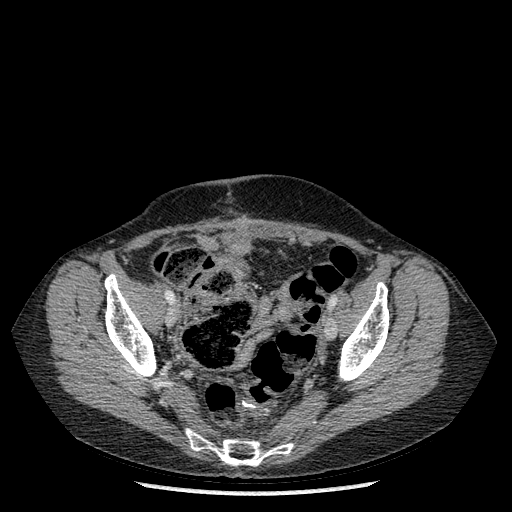

CT scan slice

Bone — 185, 428, 293, 466; 339, 282, 389, 380; 104, 274, 160, 387.